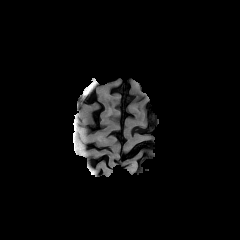
FLAIR MR image.
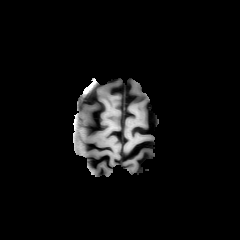
T1-weighted magnetic resonance.
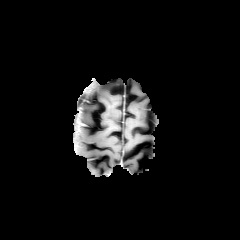
Same slice, post-contrast T1-weighted MR.
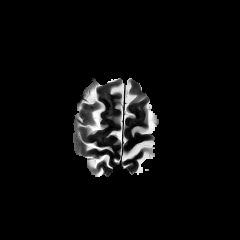
T2-weighted MR of the same slice.
Head
The edema appears at bbox=[76, 118, 82, 137].